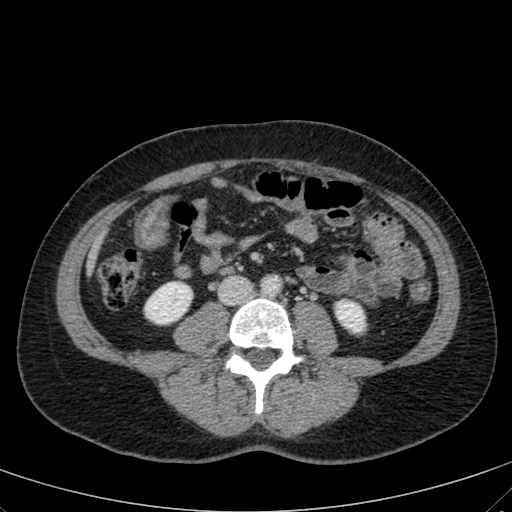

Computed tomography. Image size 512x512.

Annotated regions:
• kidney: rect(145, 282, 190, 323); rect(336, 300, 364, 332)
• liver: rect(89, 229, 106, 260)